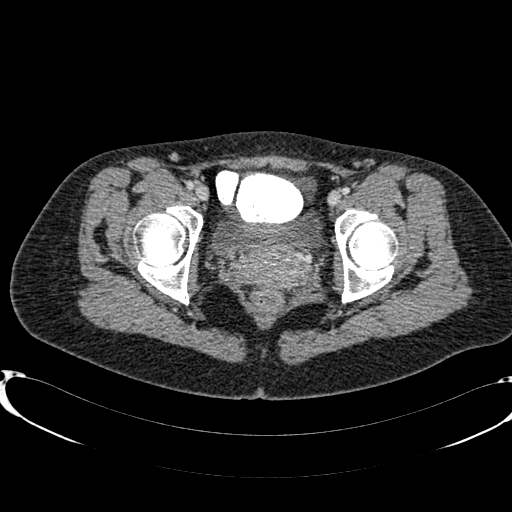

Pelvis | CT slice

Urinary bladder: bounding box 215, 209, 317, 252.